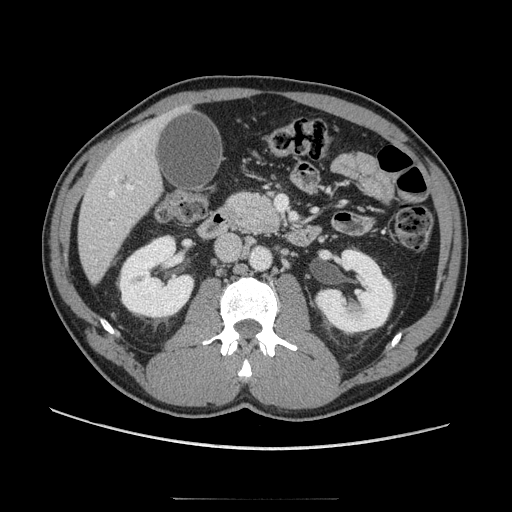 Abdomen | CT scan slice
Pancreas at left=224, top=191, right=281, bottom=236.